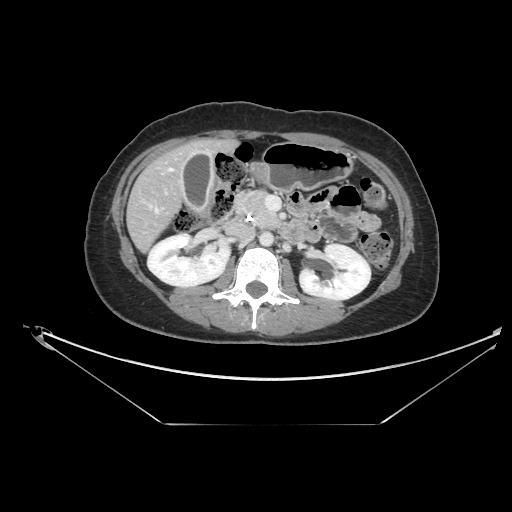 Computed tomography. Abdomen.

The pancreas appears at box(235, 191, 279, 227). The pancreatic tumor lies within box(248, 195, 266, 215).